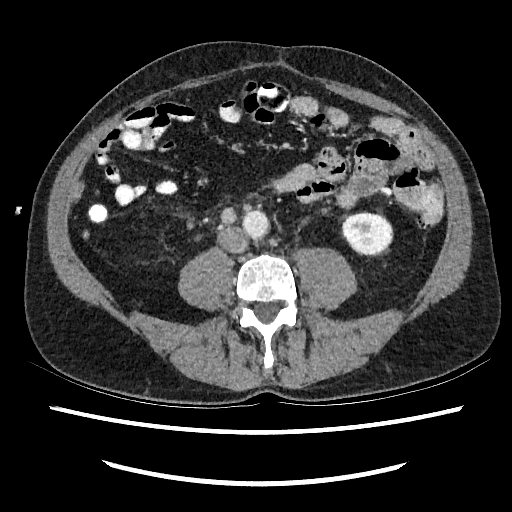
CT image. Abdomen.
<segmentation>
  <kidney>box(343, 214, 391, 253)</kidney>
</segmentation>